CT image.
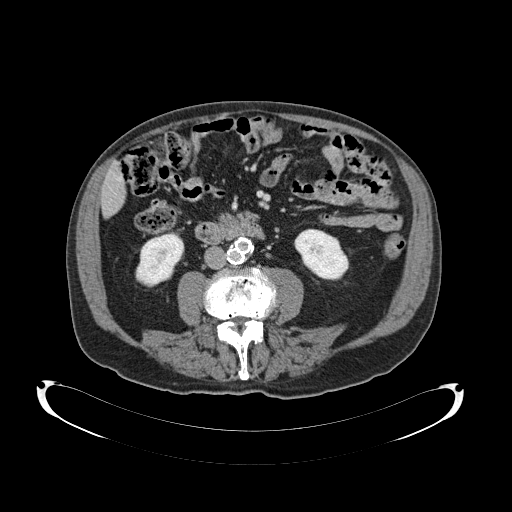

Pancreas — x1=223 y1=215 x2=228 y2=227.